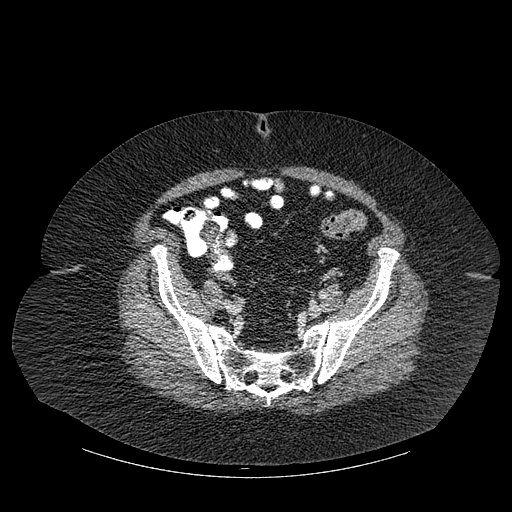

CT scan slice; Image size 512x512

Bone at (222, 189, 233, 196), (151, 245, 399, 404).